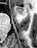
Hippocampus, MR image

Anterior hippocampus = x1=14, y1=6, x2=23, y2=13.